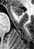

MRI slice
anterior_hippocampus:
  - x1=12 y1=6 x2=23 y2=16